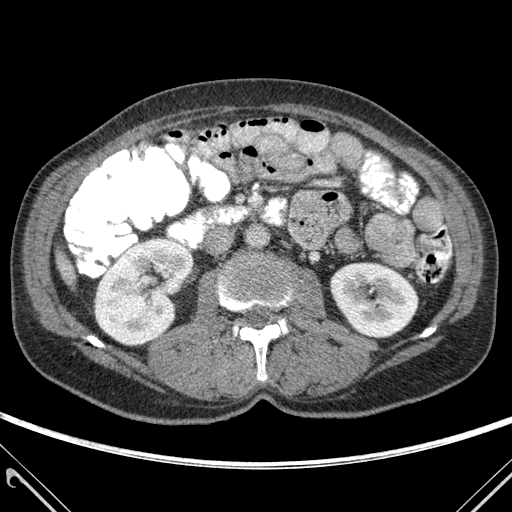

CT slice
Bone at (219,263,290,310), (240,320,286,380), (87,336,103,346), (421,327,435,336).
Liver at (65,273,75,283), (56,250,68,270).
Kidney at (331,264,417,336), (95,239,186,344).